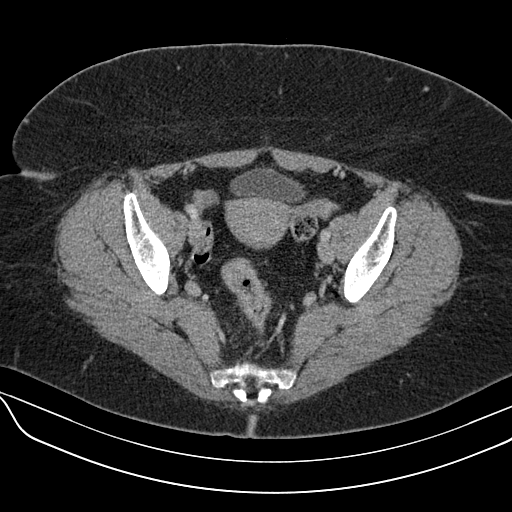

CT slice | 512x512 px
Annotated regions:
- colon tumor: {"x1": 221, "y1": 259, "x2": 270, "y2": 325}